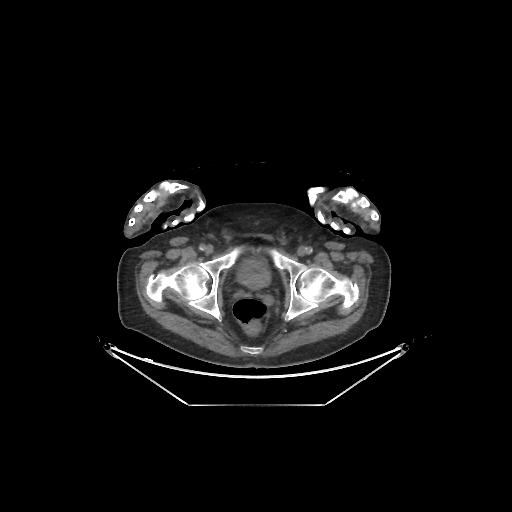 CT scan slice

Urinary bladder at 236 252 270 290.
Bone at 244 347 260 353, 134 182 187 211, 184 213 193 220, 271 250 358 319, 332 188 369 208, 146 249 239 318, 318 211 324 223, 197 199 204 210, 368 210 378 220, 308 187 323 204.